Slice 97/155
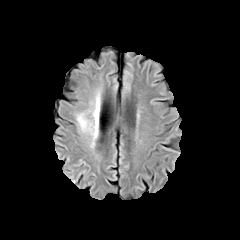
FLAIR MR image.
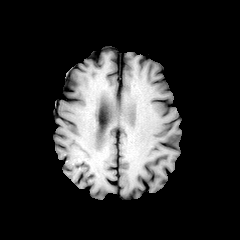
T1-weighted MR.
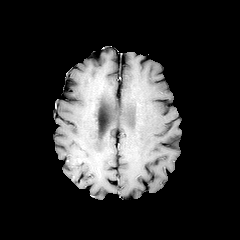
Post-contrast T1-weighted MRI of the same slice.
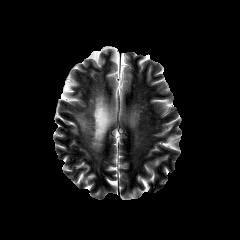
T2-weighted MRI.
edema: bbox(74, 87, 101, 149)